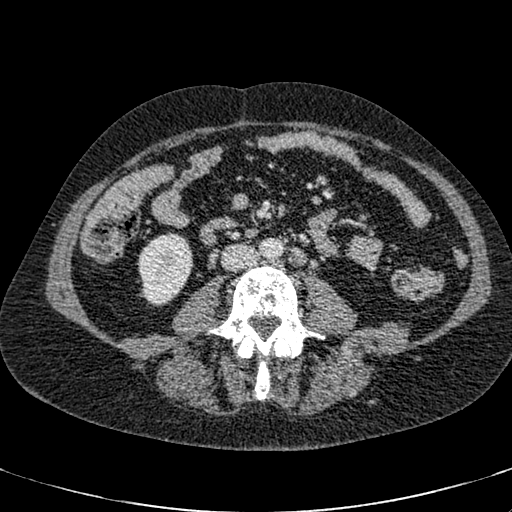
Abdomen | CT slice
The kidney is located at box=[139, 234, 192, 304].